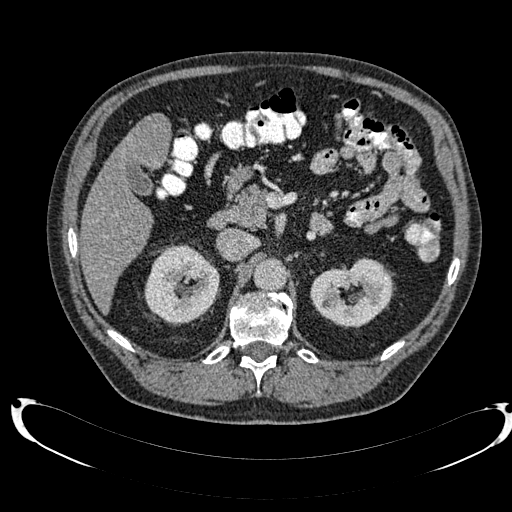
Image size 512x512, Abdomen, CT
The liver lies within box(81, 114, 169, 314). 2 kidney regions appear at box(145, 245, 219, 324); box(310, 258, 393, 327).